240x240 px
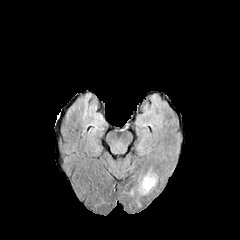
FLAIR magnetic resonance.
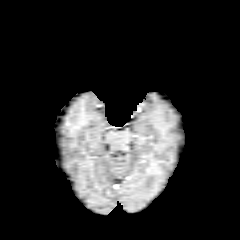
T1-weighted MRI.
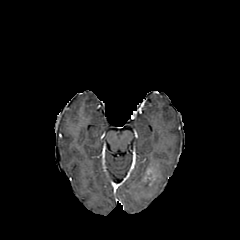
Post-contrast T1-weighted MR.
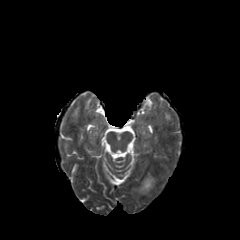
T2-weighted magnetic resonance.
Findings:
* edema: 138:173:156:194